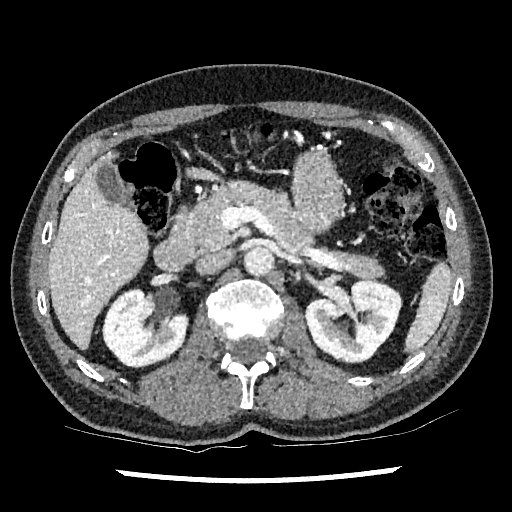

Liver | Image size 512x512 | CT slice
Kidney — 306 281 400 361, 104 290 186 365.
Liver — 48 151 148 349.